FLAIR MR image.
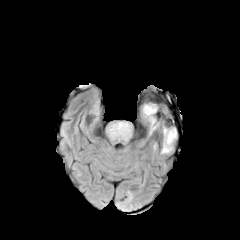
T1-weighted magnetic resonance.
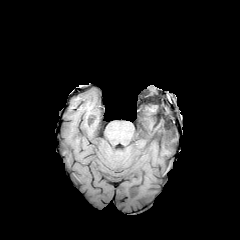
Post-contrast T1-weighted MR image.
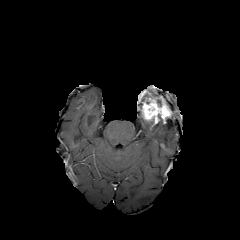
T2-weighted MRI.
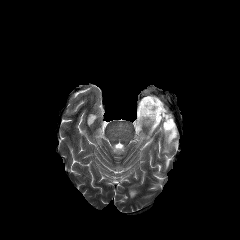
Head
• non-enhancing tumor core: (left=157, top=113, right=172, bottom=136)
• enhancing tumor: (left=138, top=98, right=171, bottom=126)
• edema: (left=144, top=120, right=176, bottom=153)